CT scan slice
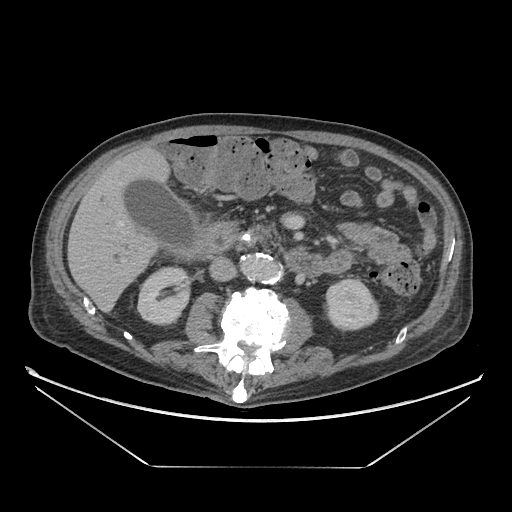

Pancreatic tumor = bbox=[253, 234, 260, 241].